Brain
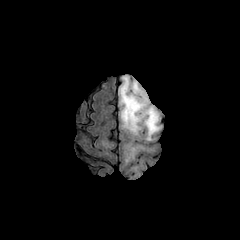
FLAIR magnetic resonance.
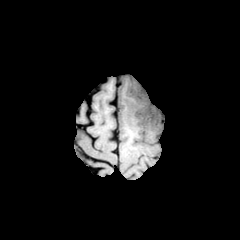
Same slice, T1-weighted MR.
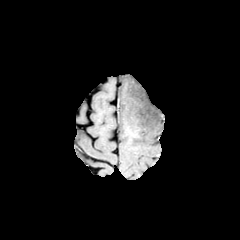
Same slice, post-contrast T1-weighted magnetic resonance.
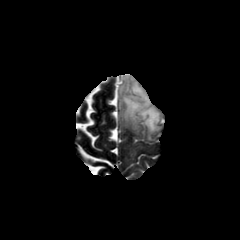
T2-weighted magnetic resonance.
<segmentation>
  <non-enhancing_tumor_core>(left=125, top=82, right=150, bottom=125)</non-enhancing_tumor_core>
  <edema>(left=118, top=74, right=162, bottom=140)</edema>
</segmentation>